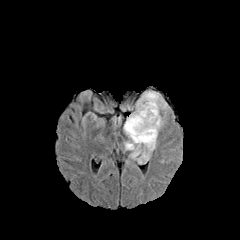
FLAIR MRI.
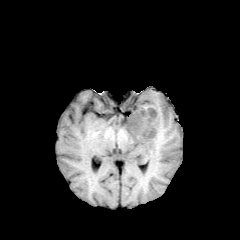
T1-weighted MR of the same slice.
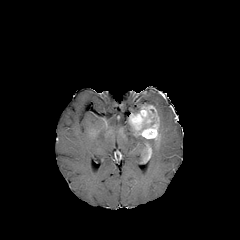
Same slice, post-contrast T1-weighted MR image.
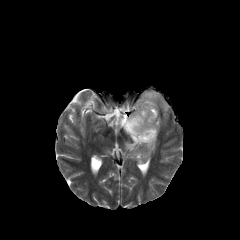
Same slice, T2-weighted MRI.
Edema: bounding box rect(123, 116, 158, 164); rect(113, 115, 121, 128); rect(133, 90, 170, 136).
Enhancing tumor: bounding box rect(129, 105, 158, 138); rect(143, 144, 151, 162).
Non-enhancing tumor core: bounding box rect(127, 117, 142, 137); rect(139, 144, 146, 163).